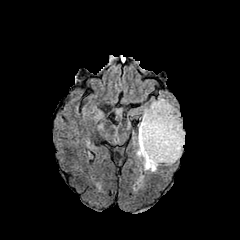
FLAIR magnetic resonance.
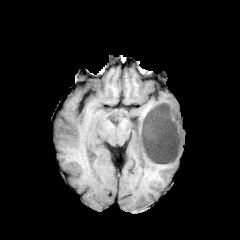
T1-weighted magnetic resonance.
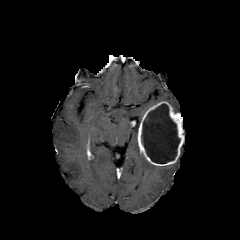
Same slice, post-contrast T1-weighted magnetic resonance.
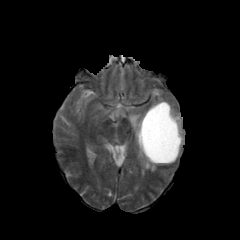
Same slice, T2-weighted magnetic resonance.
Brain
<segmentation>
  <enhancing_tumor>bbox=[136, 101, 184, 165]</enhancing_tumor>
  <edema>bbox=[136, 147, 158, 172]</edema>
  <non-enhancing_tumor_core>bbox=[142, 104, 179, 163]</non-enhancing_tumor_core>
</segmentation>